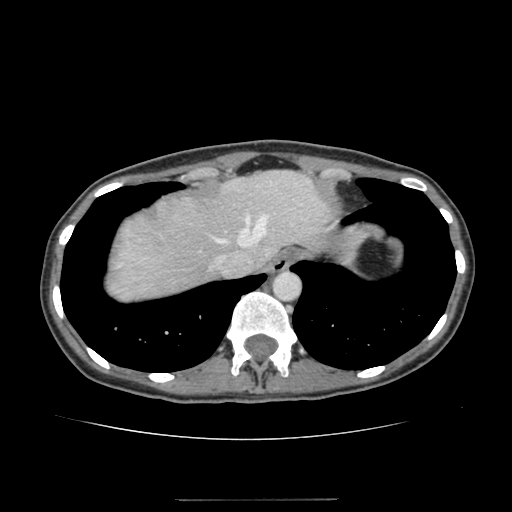
CT scan slice. Abdomen. Liver at 108, 171, 332, 301.